Head
FLAIR MR image.
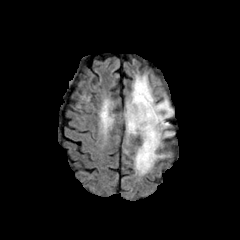
T1-weighted MR image.
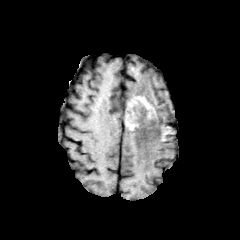
Post-contrast T1-weighted MR image.
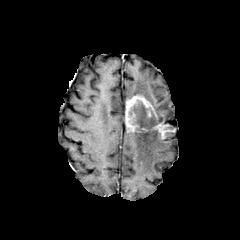
T2-weighted MR image.
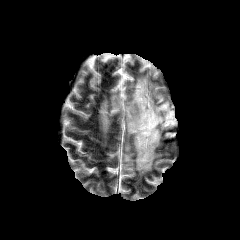
4 edema regions are located at [x1=133, y1=130, x2=165, y2=175], [x1=135, y1=106, x2=154, y2=125], [x1=128, y1=73, x2=173, y2=123], [x1=101, y1=101, x2=110, y2=129]. 2 enhancing tumor regions appear at [x1=153, y1=122, x2=169, y2=134], [x1=126, y1=96, x2=152, y2=132]. 2 non-enhancing tumor core regions appear at [x1=159, y1=129, x2=169, y2=139], [x1=129, y1=102, x2=168, y2=133].